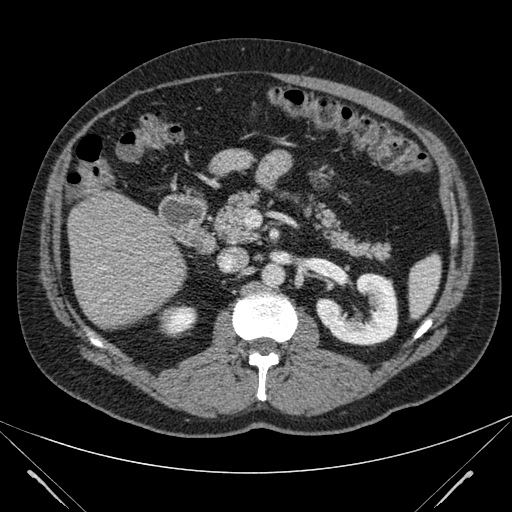 Abdomen, CT slice
{
  "kidney": [
    "x1=317 y1=274 x2=397 y2=344",
    "x1=165 y1=307 x2=194 y2=333"
  ],
  "liver": [
    "x1=69 y1=190 x2=186 y2=328"
  ]
}